Slice 357 of 605, CT scan slice
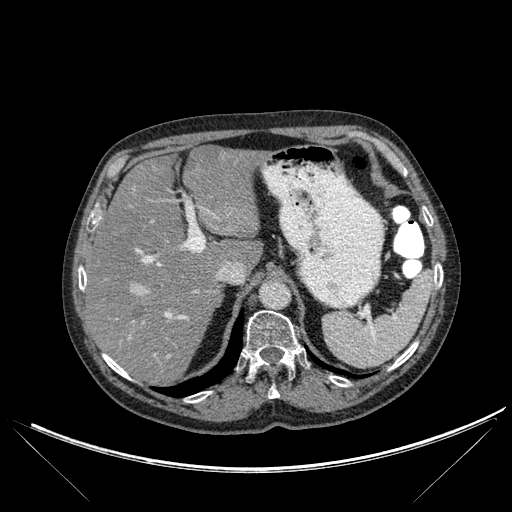 Findings:
- liver lesion: (191,145,221,165), (133,305,143,319)
- liver: (183,145,262,237), (86,157,262,386)
- bone: (78,267,86,289), (103,354,130,379), (242,310,302,374), (434,264,442,286), (423,207,432,225), (391,342,417,368), (329,376,350,386), (185,391,210,402), (268,386,279,398)
- lung: (310,353,358,377), (154,311,243,396)